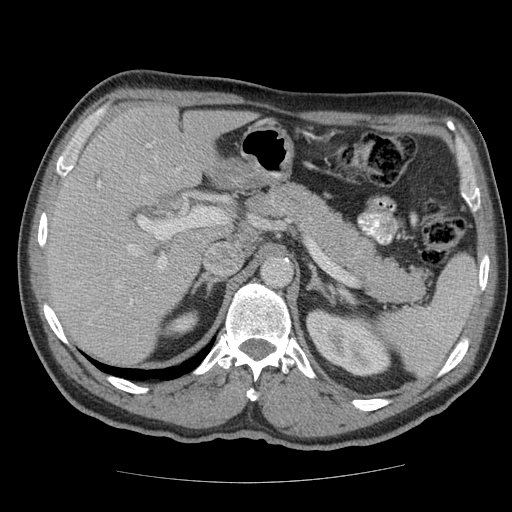 Abdomen | CT
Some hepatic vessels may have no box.
6 hepatic vessel regions are located at bbox=[175, 169, 178, 171]; bbox=[130, 301, 131, 305]; bbox=[159, 239, 166, 240]; bbox=[147, 144, 150, 146]; bbox=[98, 183, 99, 186]; bbox=[158, 255, 166, 268].